Image width 240 mm, Brain
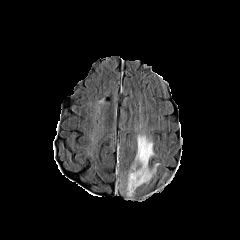
FLAIR MR image.
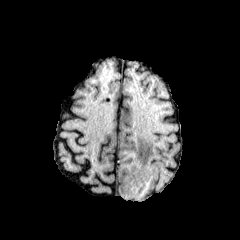
T1-weighted MR image of the same slice.
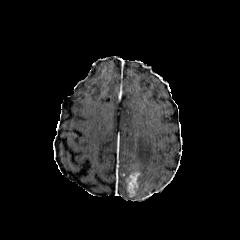
Post-contrast T1-weighted MR.
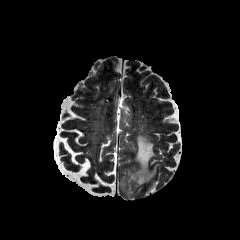
Same slice, T2-weighted MR.
enhancing tumor: rect(124, 170, 141, 197) | edema: rect(128, 133, 160, 186)